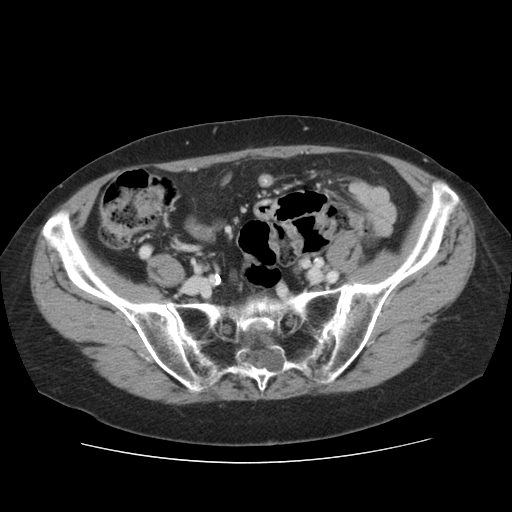
Image size 512x512. Computed tomography.

<segmentation>
  <bone>(left=42, top=181, right=464, bottom=393)</bone>
</segmentation>